FLAIR magnetic resonance.
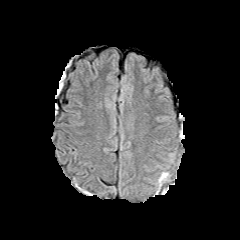
T1-weighted magnetic resonance.
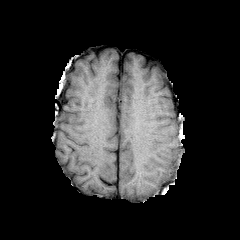
Post-contrast T1-weighted magnetic resonance.
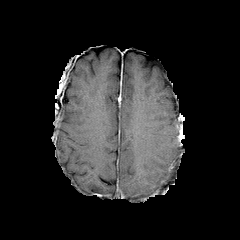
T2-weighted MR.
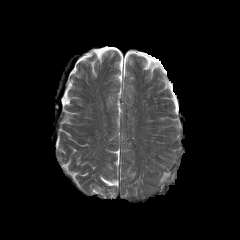
240x240
- edema: [158,172,169,185]